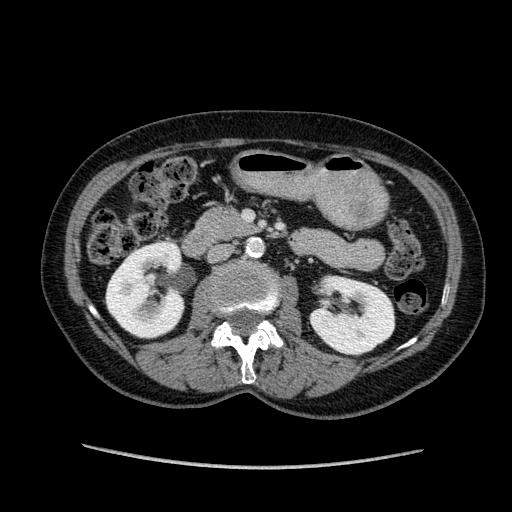
CT slice
{"kidney": ["x1=311, y1=277, x2=394, y2=353", "x1=106, y1=242, x2=183, y2=336"]}